CT | Pelvis | Slice index 211 | 512x512 px
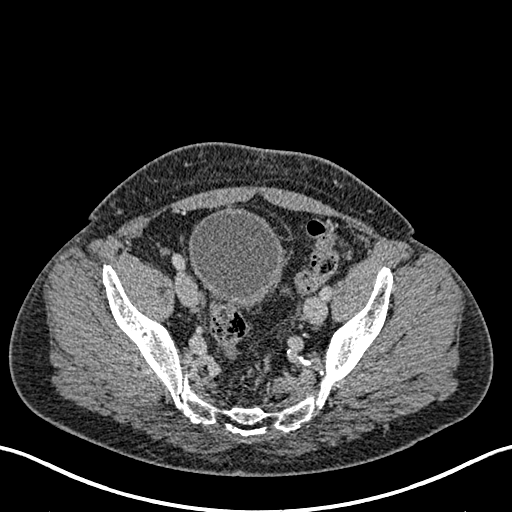
<segmentation>
  <urinary_bladder>[190, 211, 286, 309]</urinary_bladder>
</segmentation>